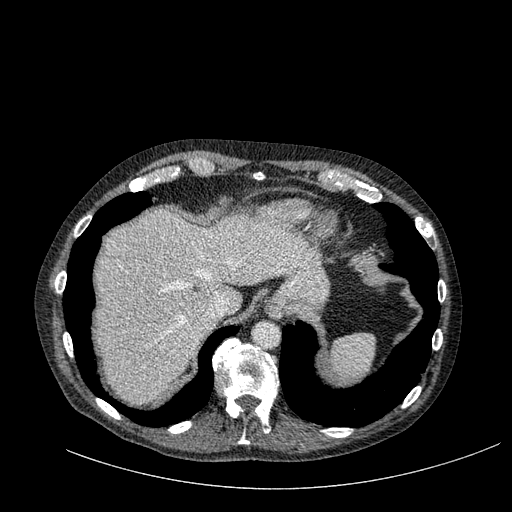 CT image | 512x512
Liver at <box>97,211,303,403</box>.